Field of view 240x240 mm, Head
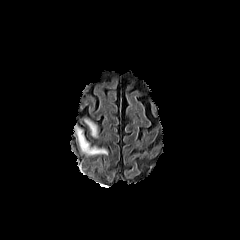
FLAIR MR.
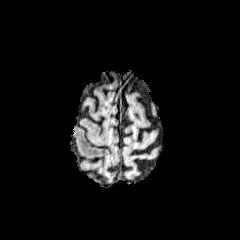
T1-weighted magnetic resonance.
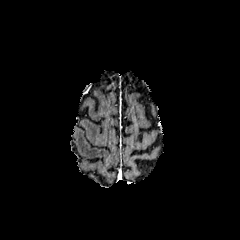
Same slice, post-contrast T1-weighted MR image.
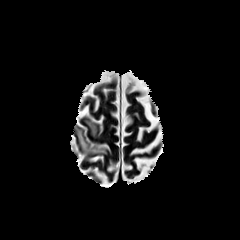
Same slice, T2-weighted MR image.
- edema: bbox(85, 119, 97, 136); bbox(75, 125, 107, 154)